Liver | Field of view 480x480 mm | Computed tomography | Slice index 71
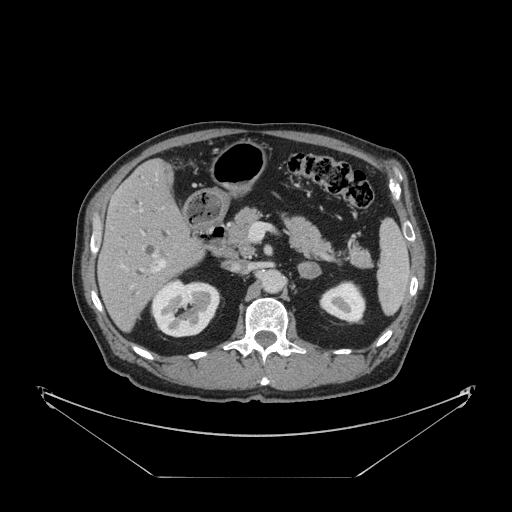

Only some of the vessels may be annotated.
hepatic_vessel:
  - <bbox>155, 176, 156, 180</bbox>
  - <bbox>130, 286, 132, 287</bbox>
  - <bbox>140, 210, 141, 211</bbox>
  - <bbox>249, 223, 267, 240</bbox>
  - <bbox>140, 254, 165, 272</bbox>
  - <bbox>120, 264, 124, 267</bbox>